CT scan slice 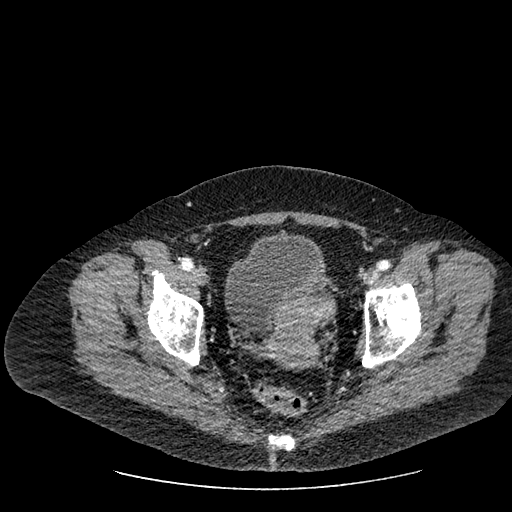
Annotated regions:
* urinary bladder: (226,232,322,332)